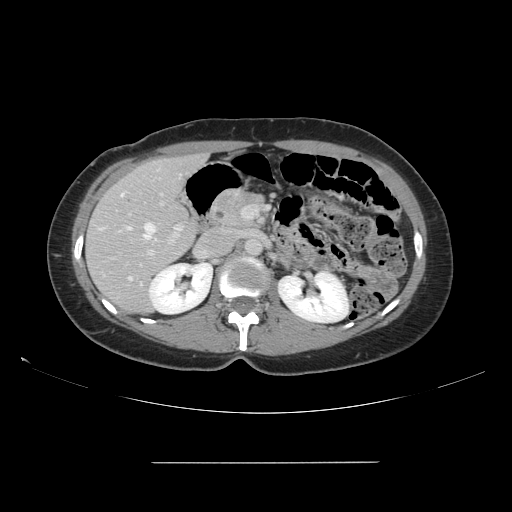 CT scan slice, 512x512 px
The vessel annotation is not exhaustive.
15 hepatic vessel regions are bounded by 102:272:104:276, 143:222:155:239, 140:282:142:285, 154:238:156:240, 173:225:181:237, 179:174:181:178, 121:191:126:196, 148:250:153:254, 97:226:106:230, 157:169:159:170, 160:202:162:204, 169:241:172:243, 120:230:121:231, 125:227:131:230, 128:277:132:279.